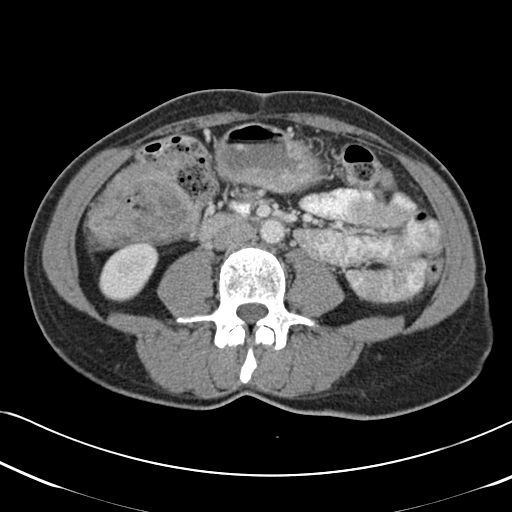
Image size 512x512. CT.

<segmentation>
  <colon_tumor>86,152,200,245</colon_tumor>
</segmentation>